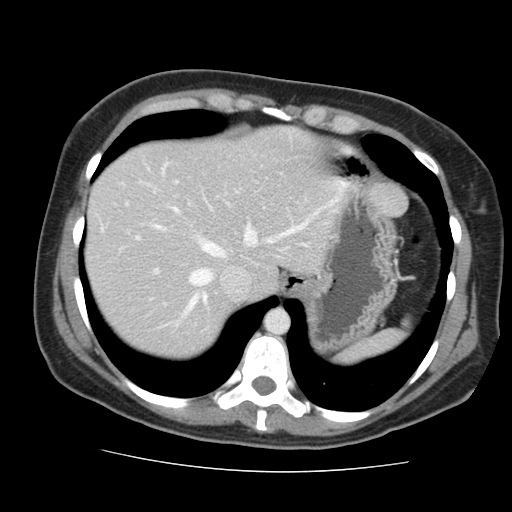

Computed tomography, Abdomen
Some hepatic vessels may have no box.
Hepatic vessel at [x1=155, y1=270, x2=157, y2=273], [x1=201, y1=294, x2=205, y2=300], [x1=187, y1=296, x2=196, y2=310], [x1=279, y1=222, x2=306, y2=236], [x1=245, y1=228, x2=255, y2=245], [x1=268, y1=238, x2=274, y2=242], [x1=190, y1=270, x2=211, y2=285], [x1=136, y1=237, x2=138, y2=238], [x1=330, y1=200, x2=336, y2=203].